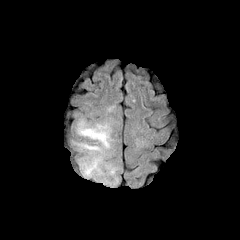
FLAIR magnetic resonance.
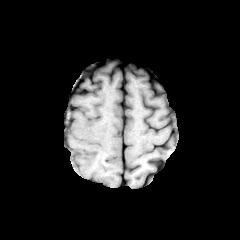
T1-weighted MRI.
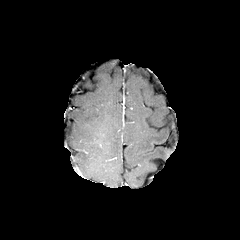
Post-contrast T1-weighted MR.
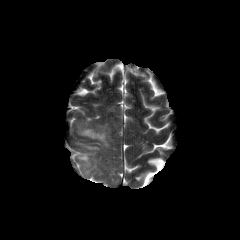
T2-weighted MRI.
Findings:
- edema: 77,120,111,176